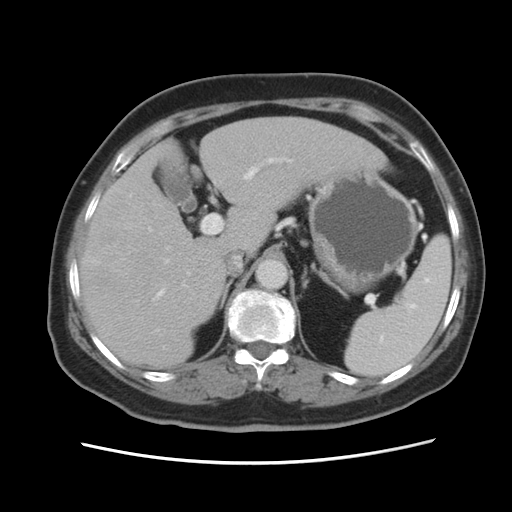

512x512. CT image. Liver.

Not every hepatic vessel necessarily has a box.
hepatic_vessel:
  - box(127, 226, 130, 228)
  - box(243, 166, 259, 179)
  - box(187, 272, 190, 274)
  - box(183, 283, 186, 286)
  - box(165, 259, 169, 263)
  - box(201, 214, 223, 233)
  - box(154, 289, 164, 299)
  - box(149, 227, 151, 231)
  - box(268, 158, 292, 162)